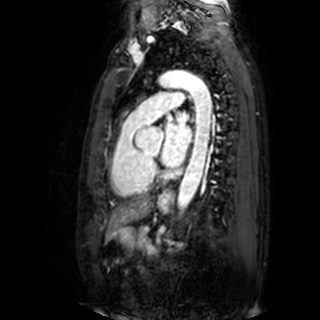

Magnetic resonance
left atrium: 161 112 191 167